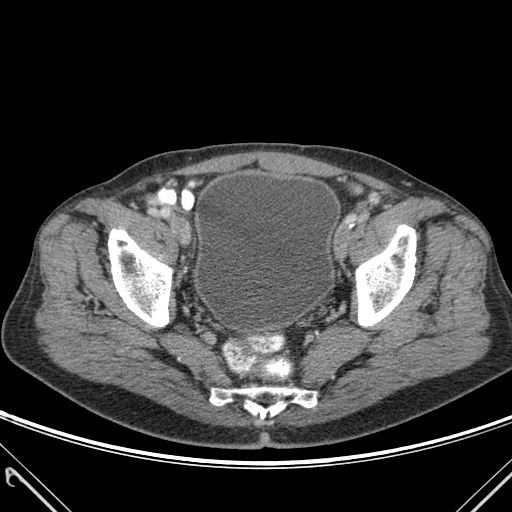
512x512 px, Pelvis, Computed tomography
4 bone regions are located at [210,387,316,407], [108,229,171,326], [356,225,416,326], [244,400,285,419]. The urinary bladder is bounded by [197,175,337,324].